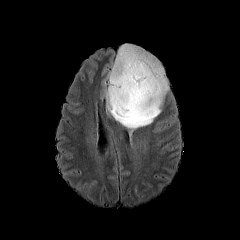
FLAIR MR.
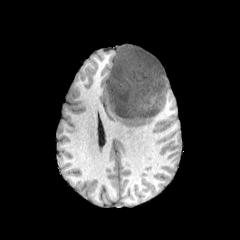
Same slice, T1-weighted MRI.
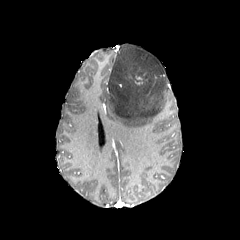
Post-contrast T1-weighted MR image of the same slice.
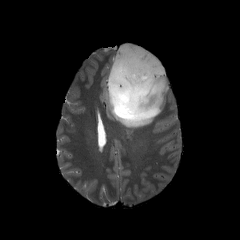
T2-weighted magnetic resonance.
The edema is bounded by [107, 44, 168, 143]. The enhancing tumor is at [132, 75, 147, 86].